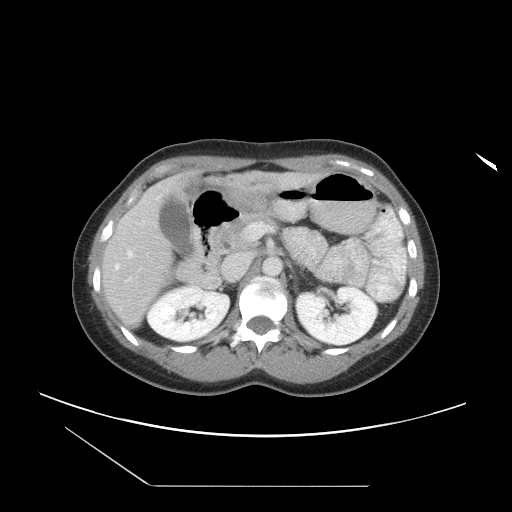 CT
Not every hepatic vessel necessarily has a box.
Hepatic vessel at (x1=127, y1=250, x2=132, y2=257), (x1=245, y1=231, x2=259, y2=239), (x1=223, y1=254, x2=249, y2=276), (x1=115, y1=264, x2=119, y2=268), (x1=156, y1=196, x2=160, y2=198).